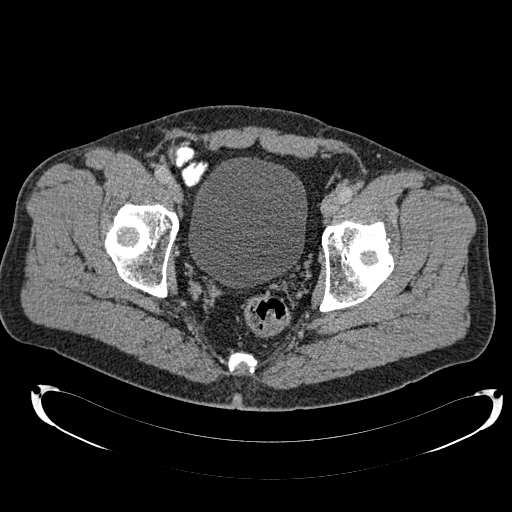

Lower abdomen, CT slice
Segmented structures:
* urinary bladder: (x1=188, y1=157, x2=307, y2=287)